CT slice 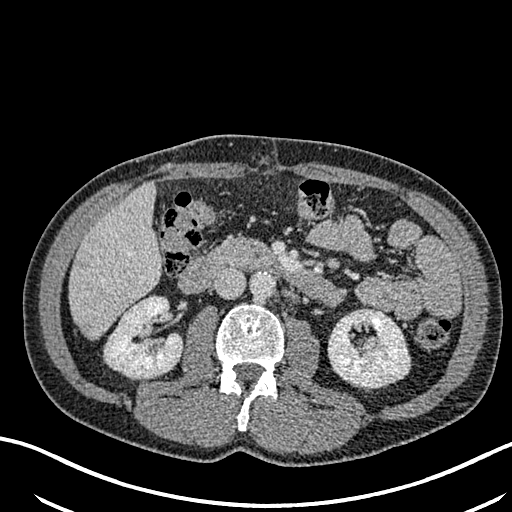

Liver at x1=69, y1=182, x2=159, y2=338.
Focal liver lesion at x1=75, y1=319, x2=94, y2=336; x1=73, y1=257, x2=89, y2=268.
Kidney at x1=105, y1=297, x2=181, y2=376; x1=328, y1=310, x2=409, y2=387.